Slice index 35; 512x512; CT image 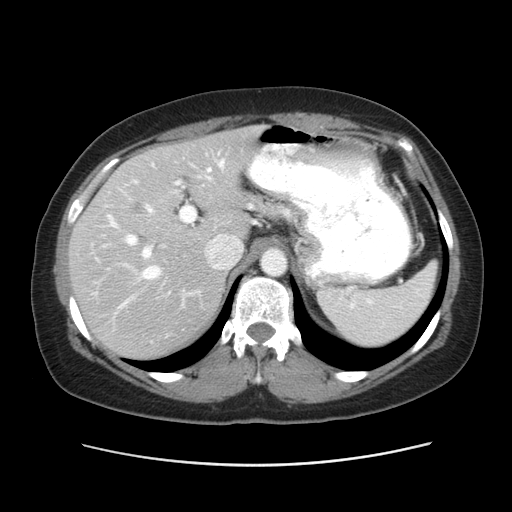

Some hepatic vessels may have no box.
{"liver_tumor": ["<box>135,202,144,213</box>"], "hepatic_vessel": ["<box>133,180,136,182</box>", "<box>207,168,210,171</box>", "<box>217,160,223,167</box>", "<box>175,182,179,184</box>", "<box>205,175,209,178</box>", "<box>126,235,136,244</box>", "<box>142,247,150,257</box>", "<box>107,215,116,227</box>", "<box>147,206,151,211</box>", "<box>180,206,194,222</box>", "<box>189,293,193,293</box>", "<box>143,266,159,278</box>", "<box>152,164,153,165</box>"]}